Slice 44 of 101 | 512x512 | CT scan slice
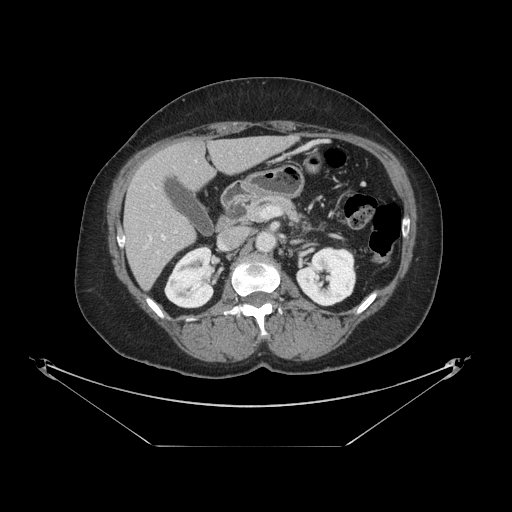 Pancreas = box(246, 196, 303, 223).